Slice index 48 | 240x240 | Head
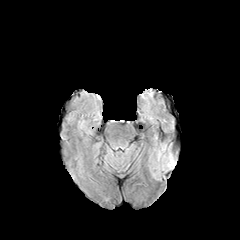
FLAIR magnetic resonance.
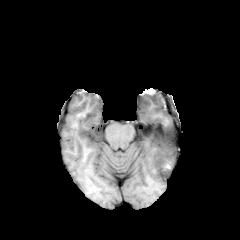
T1-weighted magnetic resonance.
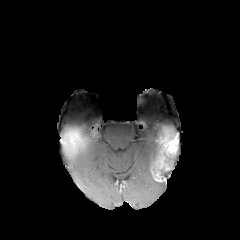
Same slice, post-contrast T1-weighted magnetic resonance.
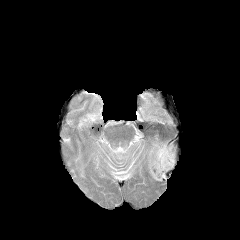
T2-weighted magnetic resonance.
Findings:
* non-enhancing tumor core: (151, 144, 179, 181)
* enhancing tumor: (168, 140, 176, 152)
* edema: (150, 143, 167, 170)